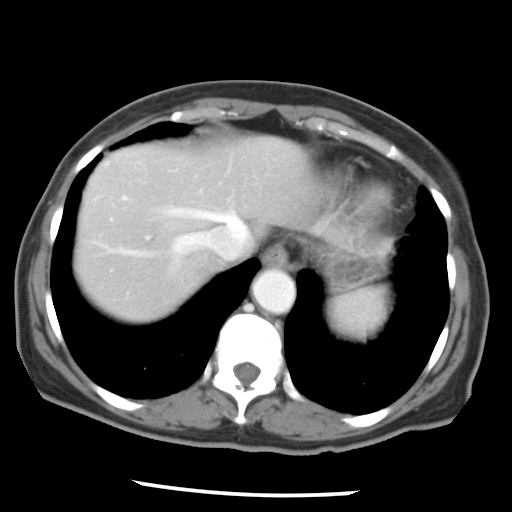

Abdomen. CT slice.
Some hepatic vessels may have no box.
3 hepatic vessel regions are bounded by 116,249,144,254; 122,195,127,199; 163,197,251,259. The liver tumor is at 192,260,210,281.